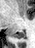

MR. Hippocampus.
{
  "posterior_hippocampus": [
    "x1=13 y1=32 x2=25 y2=39"
  ]
}